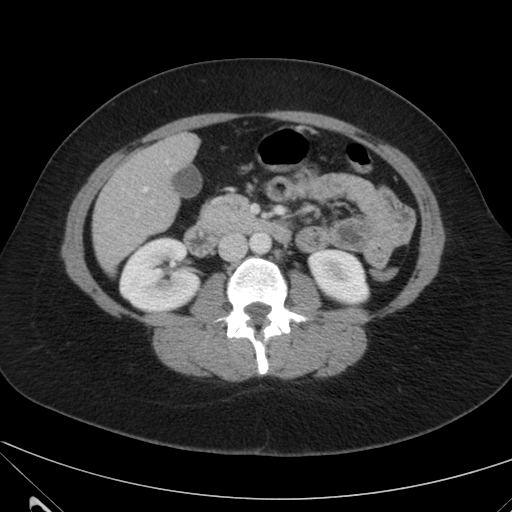

Image size 512x512, CT scan slice
The liver appears at box(93, 132, 198, 271). 2 kidney regions are located at box(121, 239, 198, 310); box(311, 251, 367, 302).